Image size 512x512. Chest. CT image.

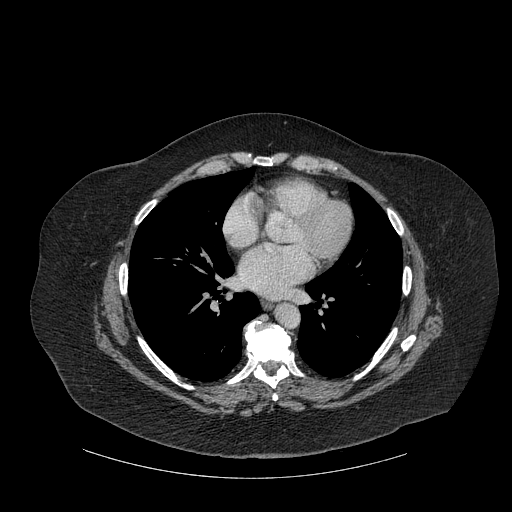

{"bone": ["(387, 209, 403, 234)", "(354, 328, 396, 379)", "(119, 263, 127, 294)", "(401, 335, 415, 350)", "(138, 337, 193, 389)", "(254, 157, 272, 165)", "(135, 200, 156, 224)", "(227, 321, 303, 387)", "(403, 267, 411, 294)"], "lung": ["(128, 167, 259, 381)", "(297, 188, 402, 377)"]}